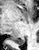 39x50; Hippocampus; MRI
The posterior hippocampus lies within x1=13 y1=38 x2=24 y2=44.